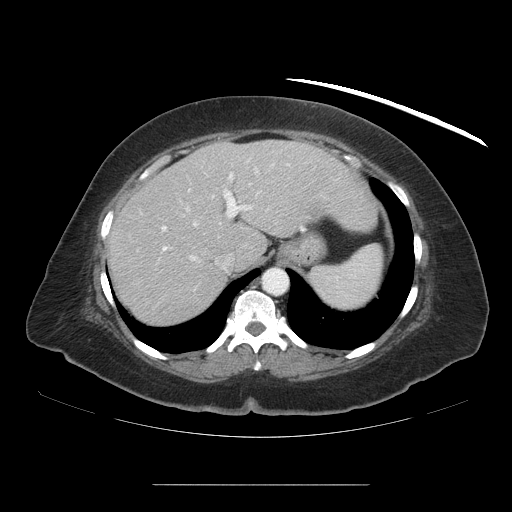 Image size 512x512, Liver, CT image
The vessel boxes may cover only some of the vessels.
Hepatic vessel: 215 254 232 272, 254 168 258 174, 256 191 260 195, 241 245 243 247, 212 195 213 197, 185 206 189 211, 162 245 167 251, 228 172 233 180, 223 187 252 217, 188 189 190 191, 193 221 197 226, 161 226 166 230, 189 256 201 262, 248 183 250 185.